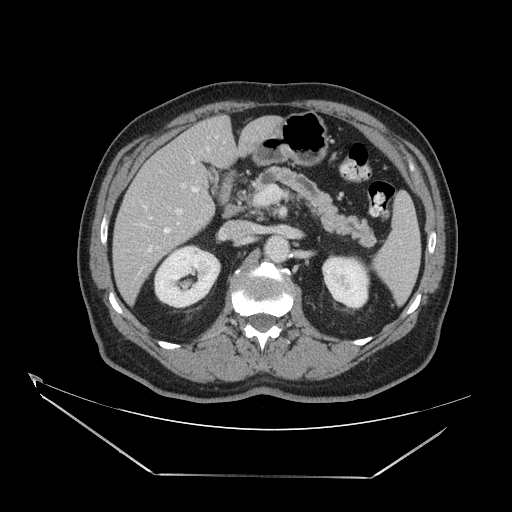

CT slice, 512x512, Abdomen

The pancreas is located at 258,167,374,246.